CT scan slice 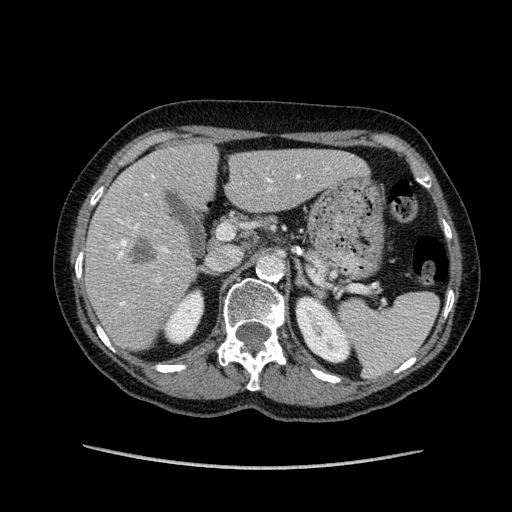 The liver is bounded by 86, 146, 361, 346. 2 kidney regions are bounded by 166, 292, 202, 341; 296, 298, 348, 361. The hepatic lesion is at 130, 239, 156, 262.